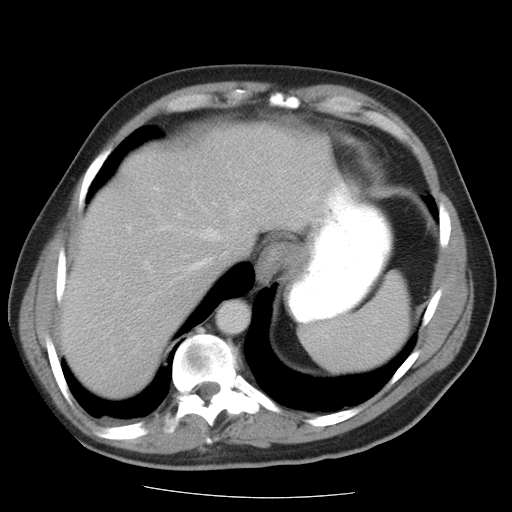 CT slice | Abdomen
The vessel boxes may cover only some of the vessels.
<segmentation>
  <hepatic_vessel><bbox>201, 228, 220, 240</bbox>, <bbox>224, 252, 226, 255</bbox>, <bbox>164, 226, 170, 229</bbox>, <bbox>178, 214, 180, 216</bbox>, <bbox>300, 213, 306, 216</bbox>, <bbox>233, 248, 246, 256</bbox>, <bbox>194, 258, 212, 267</bbox>, <bbox>129, 228, 130, 230</bbox>, <bbox>144, 262, 153, 272</bbox></hepatic_vessel>
</segmentation>